Abdomen. Field of view 500x500 mm. CT image. Slice 16/43. Image size 512x512.

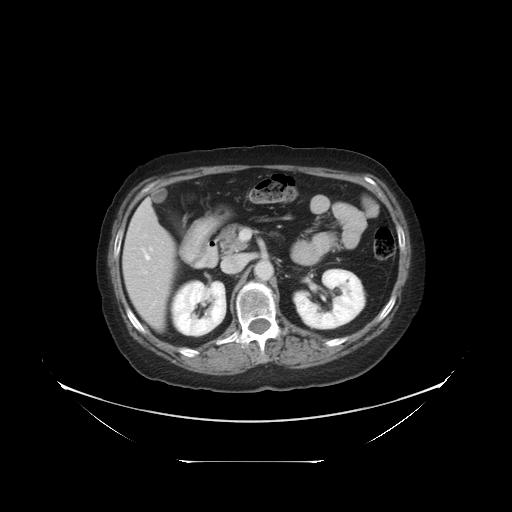

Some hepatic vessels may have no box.
Hepatic vessel: 223, 256, 245, 271; 142, 248, 149, 259; 149, 248, 151, 250.